Slice 14/24, Field of view 312x312 mm, CT, Liver
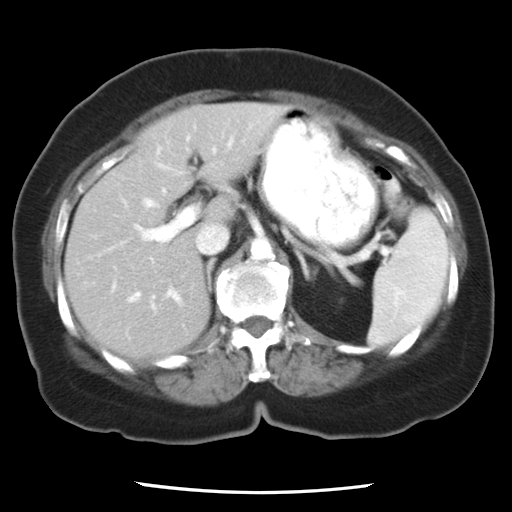 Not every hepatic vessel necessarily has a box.
<segmentation>
  <hepatic_vessel>l=145, t=200, r=151, b=206; l=142, t=207, r=195, b=242; l=229, t=140, r=231, b=143; l=129, t=292, r=139, b=301; l=136, t=226, r=137, b=227; l=167, t=290, r=179, b=300; l=213, t=149, r=215, b=151</hepatic_vessel>
</segmentation>